FLAIR MR.
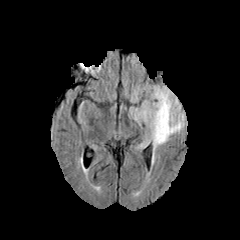
T1-weighted MR.
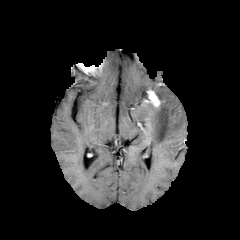
Post-contrast T1-weighted MRI.
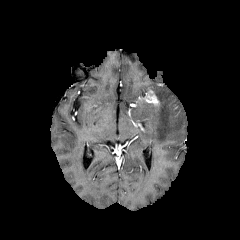
T2-weighted MR image.
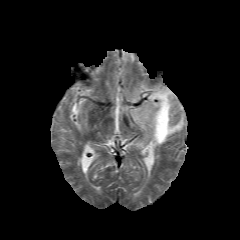
Head
<segmentation>
  <enhancing_tumor>rect(146, 90, 157, 99)</enhancing_tumor>
  <edema>rect(129, 85, 185, 148)</edema>
</segmentation>